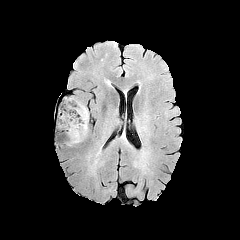
FLAIR MR image.
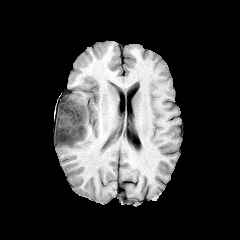
T1-weighted MR of the same slice.
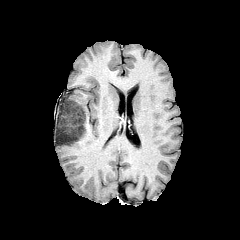
Post-contrast T1-weighted MR of the same slice.
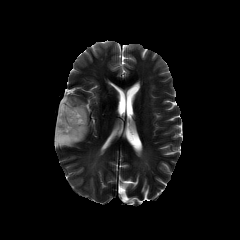
T2-weighted MR.
The non-enhancing tumor core is at (x1=56, y1=104, x2=88, y2=145). The edema lies within (x1=59, y1=101, x2=76, y2=115).